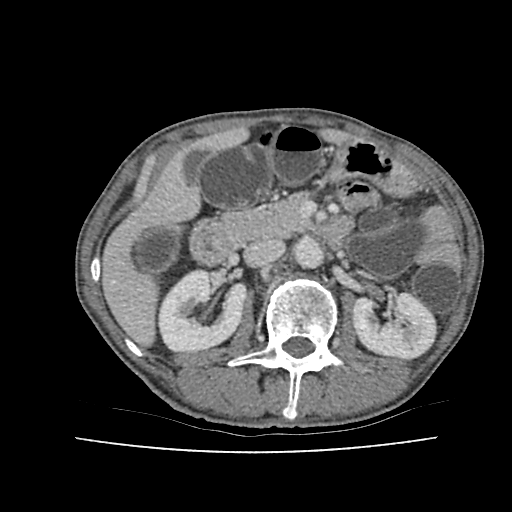

Abdomen. CT scan slice.

kidney:
  - 354,294,434,357
  - 159,271,244,350
liver:
  - 102,162,195,340
  - 328,133,344,140
  - 203,133,243,147